CT slice

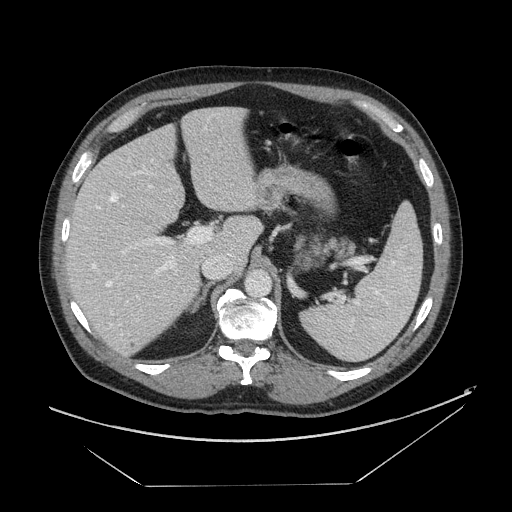

Segmented structures:
* pancreas: <bbox>293, 233, 355, 272</bbox>